512x512. CT scan slice.

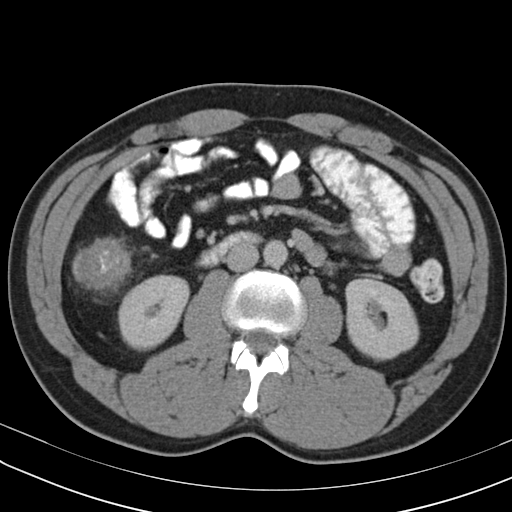
{
  "colon_tumor": [
    "[x1=74, y1=238, x2=130, y2=288]"
  ]
}